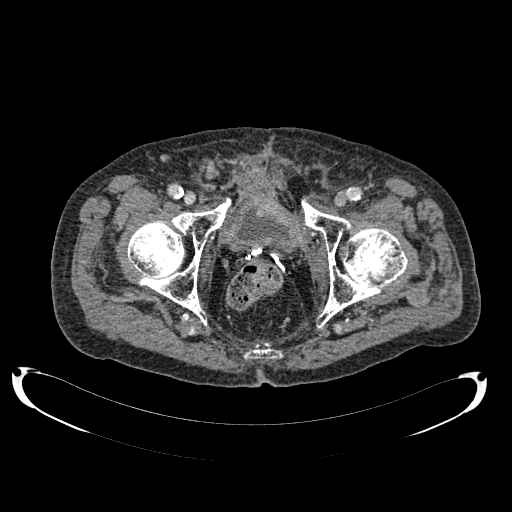

Computed tomography

The urinary bladder is located at <box>238,211,287,240</box>.